FLAIR MRI.
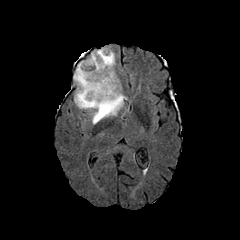
T1-weighted MRI.
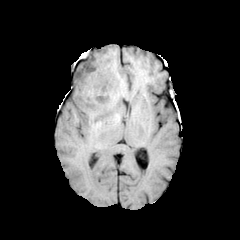
Post-contrast T1-weighted MR image.
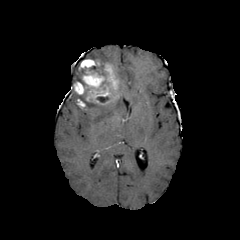
T2-weighted magnetic resonance.
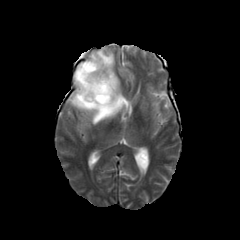
Image size 240x240. Head.
{
  "enhancing_tumor": [
    "77 98 87 108",
    "74 57 119 104"
  ],
  "non-enhancing_tumor_core": [
    "97 97 108 103"
  ],
  "edema": [
    "73 48 126 124"
  ]
}